Magnetic resonance, Slice index 6 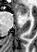 anterior hippocampus: box=[16, 6, 26, 15]